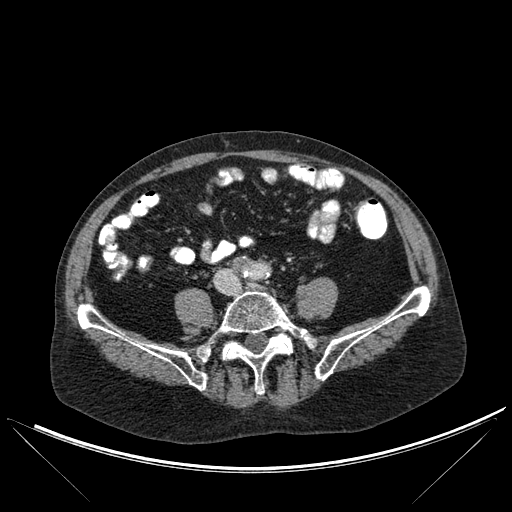 CT

Segmented structures:
* bone: 198:346:210:360, 221:291:312:394, 77:304:206:389, 315:286:430:379